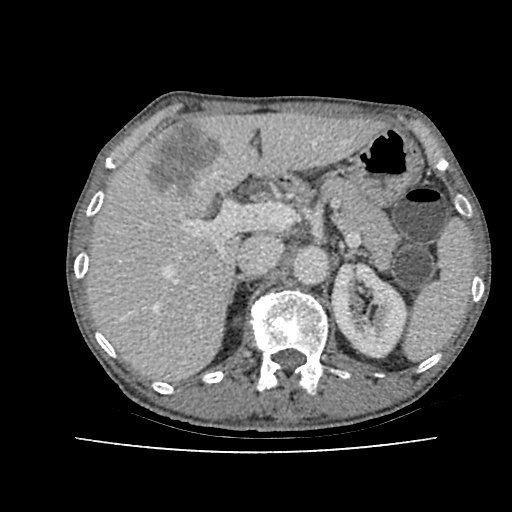

CT image.
<segmentation>
  <kidney>box=[332, 265, 405, 356]</kidney>
  <focal_liver_lesion>box=[148, 123, 221, 197]</focal_liver_lesion>
  <liver>box=[89, 114, 382, 379]</liver>
</segmentation>